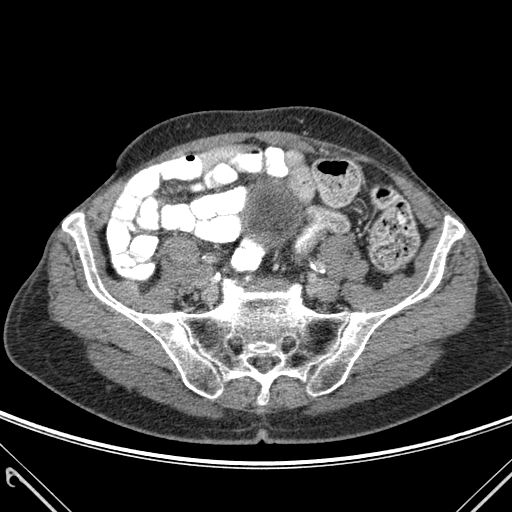 512x512 | CT

The bone lies within (x1=62, y1=213, x2=464, y2=404).